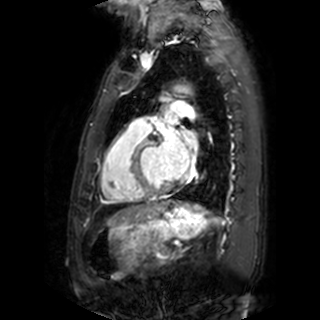 Cardiac | Magnetic resonance
Annotated regions:
- left atrium: box=[166, 115, 174, 123]; box=[184, 132, 195, 140]; box=[159, 129, 189, 178]